Head | Slice 48/155
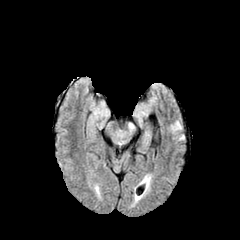
FLAIR magnetic resonance.
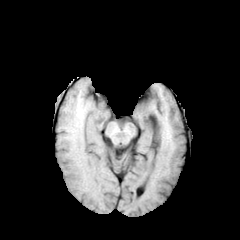
Same slice, T1-weighted MR.
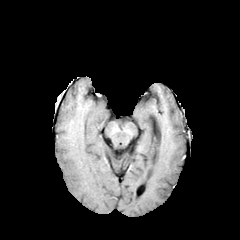
Post-contrast T1-weighted MR image of the same slice.
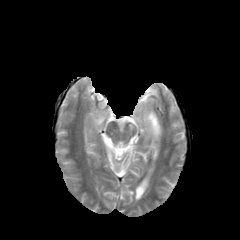
T2-weighted magnetic resonance.
Edema = box(172, 122, 180, 129).